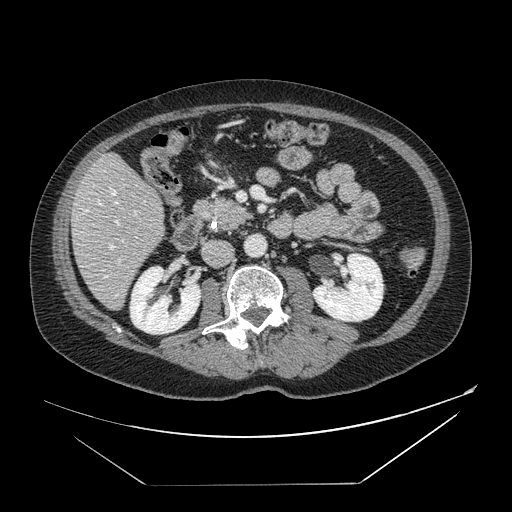
CT scan slice | Abdomen

The pancreas is bounded by <box>195,199,251,230</box>.